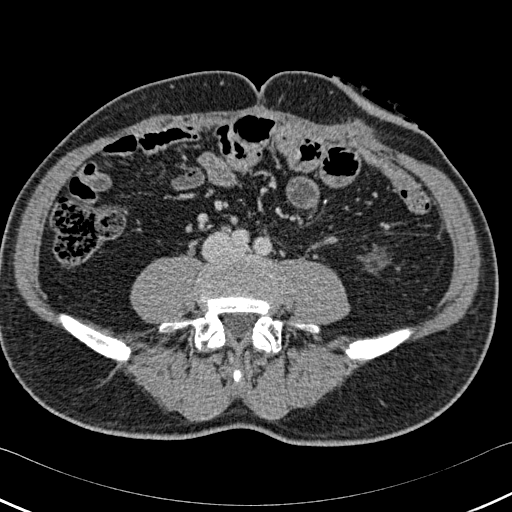 CT image, 512x512 px
bone: l=160, t=264, r=282, b=352; l=346, t=330, r=409, b=358; l=61, t=316, r=129, b=359; l=294, t=324, r=318, b=331; l=233, t=370, r=241, b=381